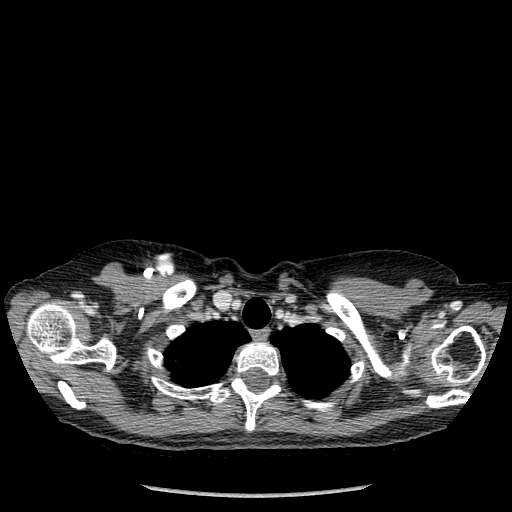

CT scan slice. Thorax.
lung: region(164, 298, 270, 387); region(271, 323, 350, 398) | bone: region(326, 326, 345, 341); region(27, 302, 116, 370); region(303, 401, 334, 411); region(151, 377, 280, 430); region(166, 324, 184, 338); region(234, 341, 278, 375); region(326, 290, 410, 380); region(403, 390, 419, 395); region(430, 326, 485, 384); region(351, 361, 364, 382); region(147, 348, 162, 368); region(57, 381, 85, 409); region(426, 389, 469, 407); region(162, 279, 196, 312)